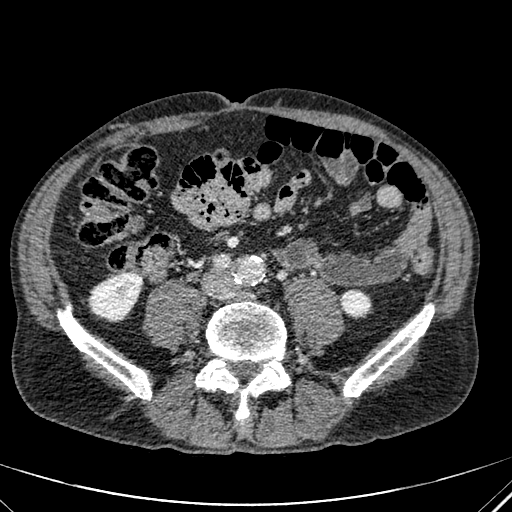

512x512 px, CT slice, Abdomen

2 kidney regions are located at [91, 273, 141, 319], [342, 291, 369, 315].